Image size 240x240 | Slice index 112
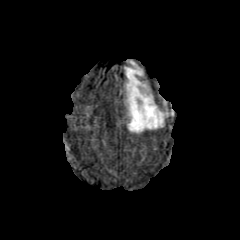
FLAIR magnetic resonance.
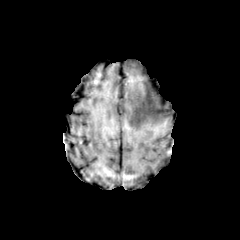
T1-weighted MRI.
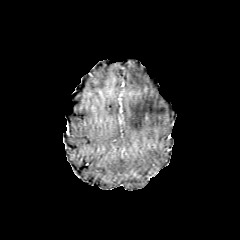
Same slice, post-contrast T1-weighted MR.
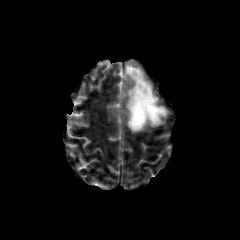
T2-weighted MRI of the same slice.
Edema: box(124, 61, 168, 132).